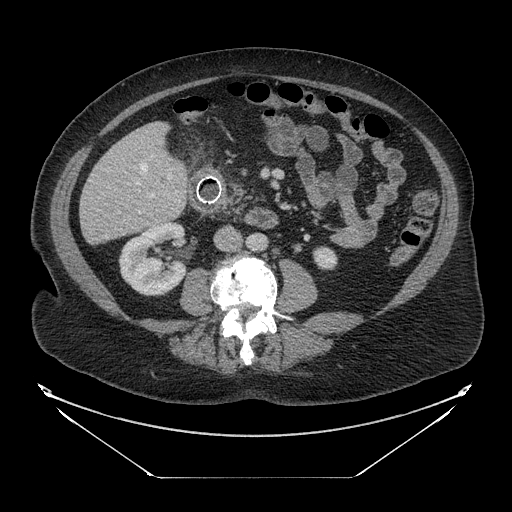 512x512 px | CT scan slice
Pancreas: (223, 186, 244, 214).